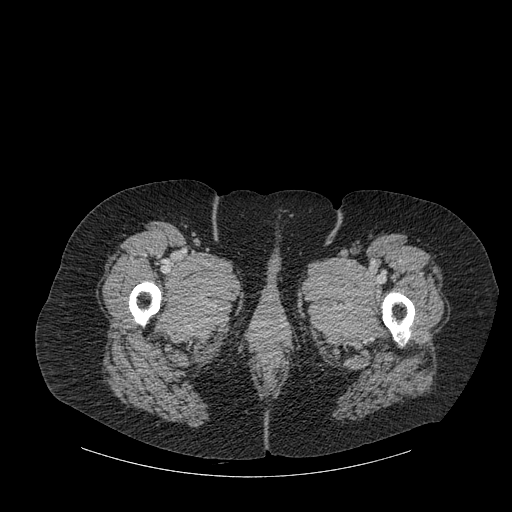
CT slice

{"bone": ["bbox(382, 293, 414, 345)", "bbox(129, 282, 160, 325)"]}